MRI. 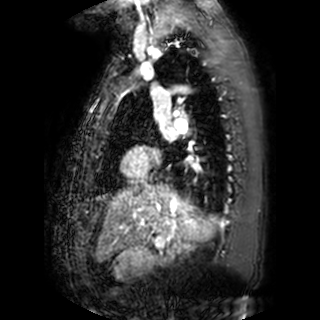 Left atrium — (x1=165, y1=127, x2=176, y2=139).